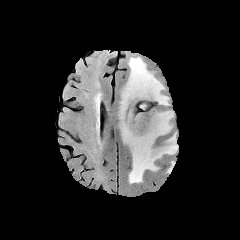
FLAIR MRI.
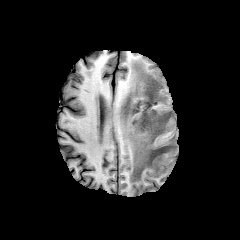
T1-weighted MRI of the same slice.
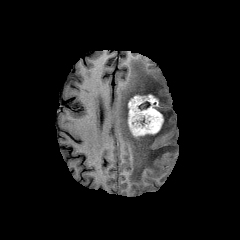
Post-contrast T1-weighted magnetic resonance.
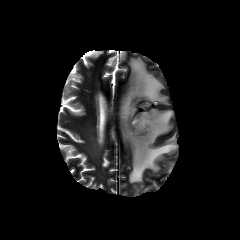
Same slice, T2-weighted MR image.
Image size 240x240 | Head
edema: 166 162 173 172, 121 57 177 184 | enhancing tumor: 128 94 163 137 | non-enhancing tumor core: 135 101 157 113, 136 114 145 125, 159 144 172 151, 146 150 158 164, 148 112 168 137, 130 84 159 103